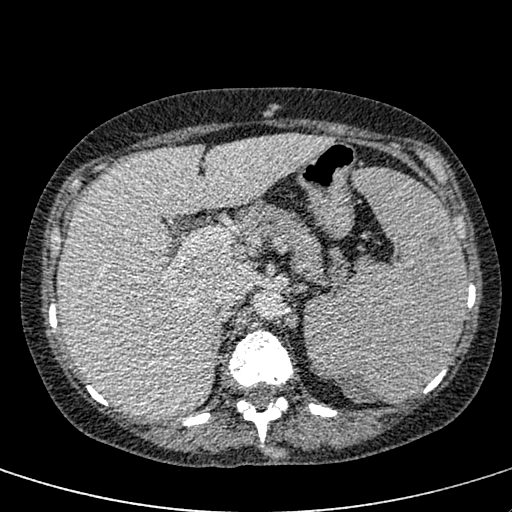

CT; Image size 512x512

{
  "liver": [
    "<box>58,135,334,418</box>"
  ]
}